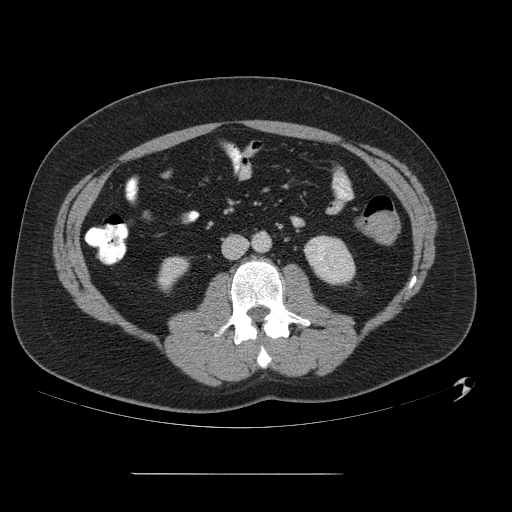

Computed tomography. 512x512.
The colon tumor is located at x1=365, y1=212, x2=399, y2=244.